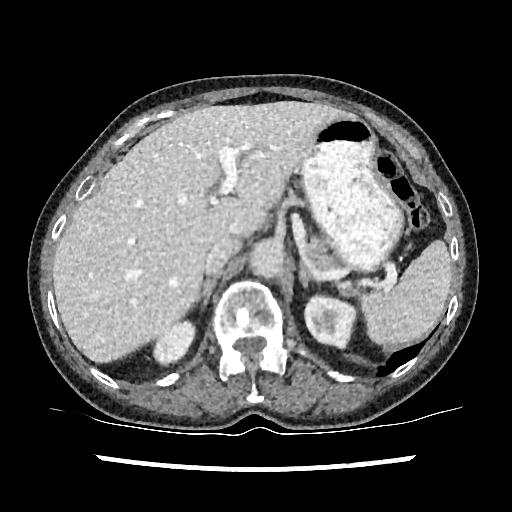
CT scan slice. Liver.
Kidney — 156 323 192 360, 306 298 352 345.
Liver — 53 102 349 361.